Slice 95/155
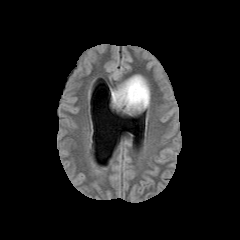
FLAIR MR.
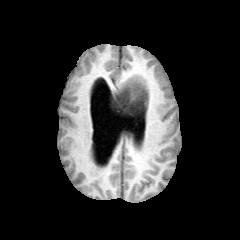
T1-weighted MRI.
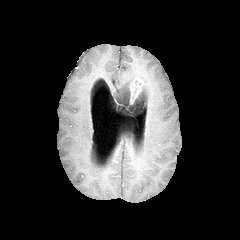
Same slice, post-contrast T1-weighted magnetic resonance.
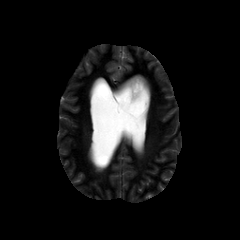
T2-weighted MR.
Enhancing tumor — (127,77,145,104).
Edema — (110,74,152,108).
Non-enhancing tumor core — (110,88,147,117).